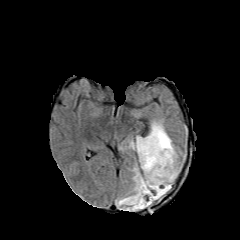
FLAIR MR.
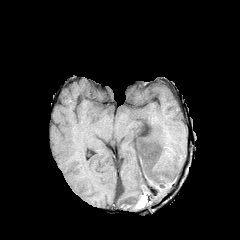
T1-weighted MR.
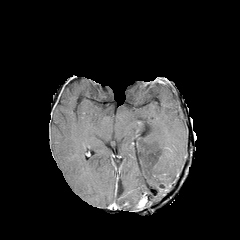
Post-contrast T1-weighted MRI.
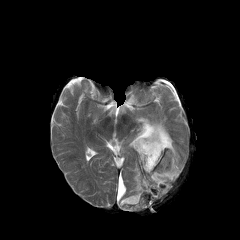
Same slice, T2-weighted MRI.
Image size 240x240; Head
The edema is located at x1=116, y1=121, x2=179, y2=211. The non-enhancing tumor core is located at x1=159, y1=184, x2=170, y2=194.